FLAIR MRI.
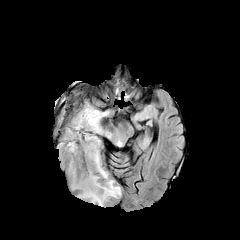
T1-weighted MR.
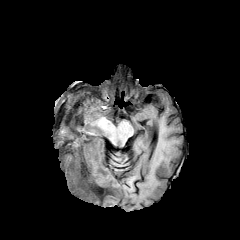
Post-contrast T1-weighted magnetic resonance.
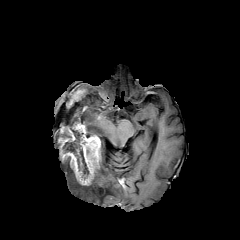
T2-weighted MRI.
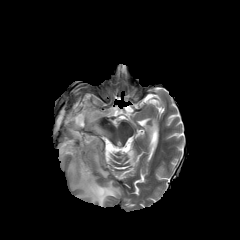
Segmented structures:
- non-enhancing tumor core: bbox=[92, 185, 103, 194]; bbox=[60, 126, 88, 175]
- edema: bbox=[64, 160, 121, 206]; bbox=[68, 102, 111, 137]
- enhancing tumor: bbox=[60, 118, 100, 185]